Slice index 107
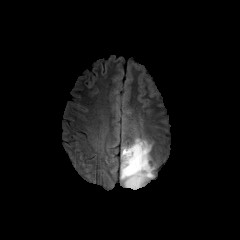
FLAIR MR.
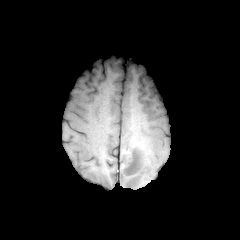
T1-weighted magnetic resonance.
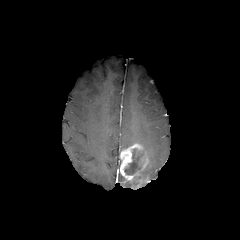
Post-contrast T1-weighted MRI.
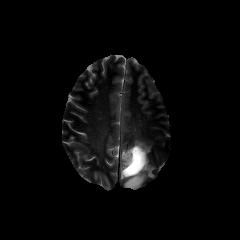
Same slice, T2-weighted MR.
<segmentation>
  <edema>121 137 156 187</edema>
  <non-enhancing_tumor_core>124 148 143 174</non-enhancing_tumor_core>
  <enhancing_tumor>120 144 148 189</enhancing_tumor>
</segmentation>